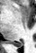
MRI, Hippocampus, 36x53 px

{
  "posterior_hippocampus": [
    "box(13, 42, 22, 47)"
  ]
}